Brain
FLAIR magnetic resonance.
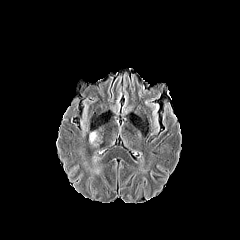
T1-weighted magnetic resonance.
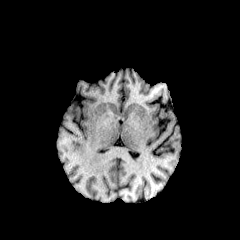
Post-contrast T1-weighted MR image.
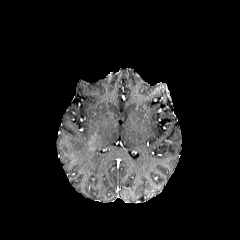
T2-weighted MR.
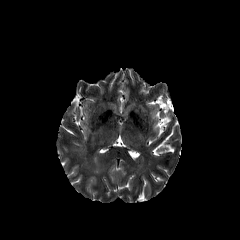
edema: box=[91, 157, 101, 173] | enhancing tumor: box=[89, 132, 96, 151]